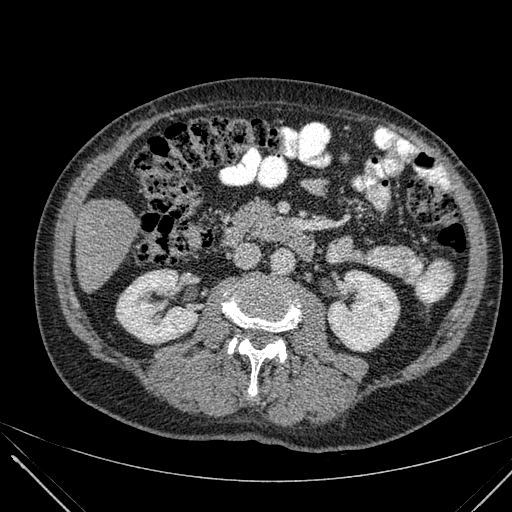 512x512, CT
kidney:
  - [328, 271, 399, 350]
  - [116, 270, 196, 343]
liver:
  - [76, 198, 140, 292]